Slice 38 of 137. 512x512. CT scan slice.

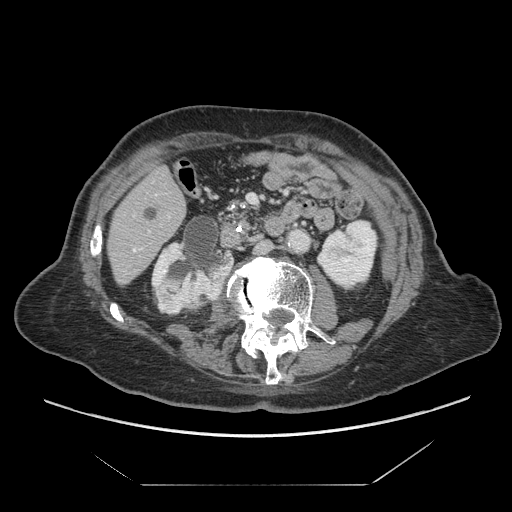 <segmentation>
  <pancreas>x1=215 y1=195 x2=257 y2=225</pancreas>
</segmentation>